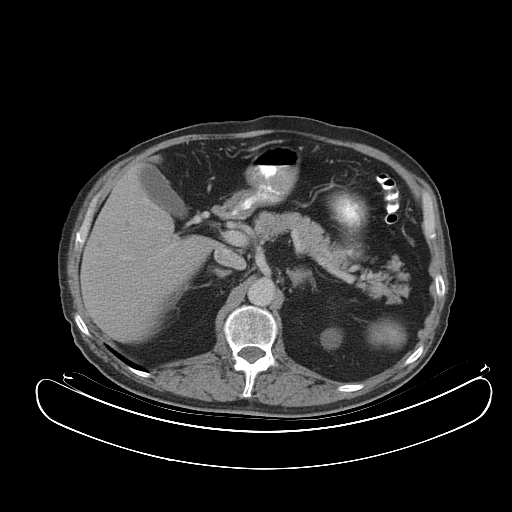

CT slice. The spleen is bounded by x1=369 y1=323 x2=403 y2=346.